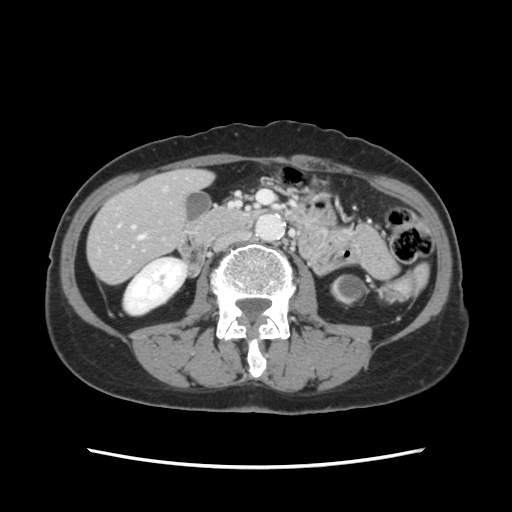 CT scan slice | Abdomen
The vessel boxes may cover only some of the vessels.
2 hepatic vessel regions are located at [132,226,134,228], [139,236,144,238].